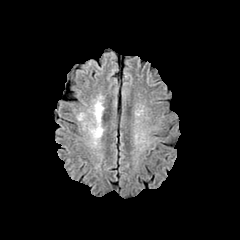
FLAIR MR.
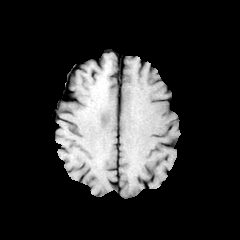
T1-weighted magnetic resonance.
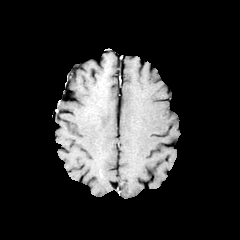
Post-contrast T1-weighted magnetic resonance.
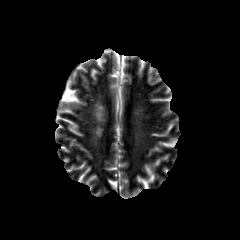
T2-weighted MR image.
240x240
2 edema regions are bounded by box=[88, 96, 103, 147]; box=[78, 113, 86, 125].